Computed tomography

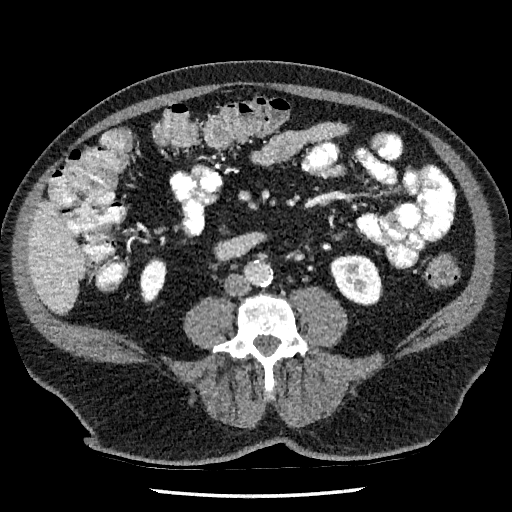

Annotated regions:
* kidney: [x1=332, y1=256, x2=380, y2=303], [x1=141, y1=261, x2=164, y2=299]
* liver: [x1=28, y1=201, x2=84, y2=313]